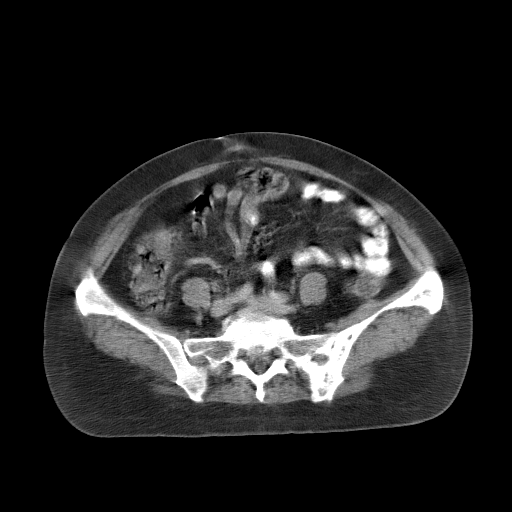 CT image | 512x512
Segmented structures:
- colon tumor: 155, 230, 168, 248